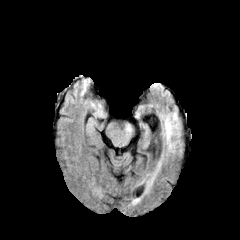
FLAIR MR.
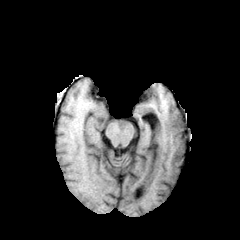
T1-weighted MR of the same slice.
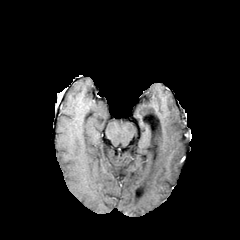
Post-contrast T1-weighted magnetic resonance of the same slice.
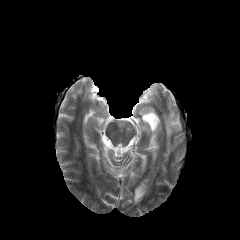
Same slice, T2-weighted MR.
Brain
The edema lies within [163, 113, 179, 154].